Hippocampus. Field of view 35x53 mm. MR image.

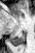
The posterior hippocampus is bounded by x1=9, y1=33, x2=24, y2=46.